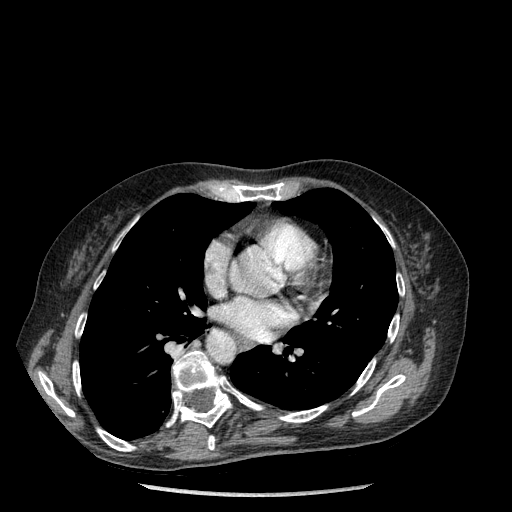
CT image | Thorax | Image size 512x512
<segmentation>
  <bone>rect(279, 405, 327, 422); rect(38, 371, 74, 416); rect(351, 358, 375, 394); rect(166, 349, 262, 427); rect(97, 428, 135, 451); rect(396, 273, 404, 295); rect(207, 435, 214, 449); rect(75, 313, 86, 337); rect(224, 183, 286, 201); rect(72, 361, 80, 395); rect(388, 314, 399, 342); rect(352, 374, 405, 416); rect(375, 219, 394, 247); rect(112, 217, 138, 251)</bone>
  <lung>rect(230, 188, 398, 409); rect(80, 193, 254, 439)</lung>
</segmentation>